Abdomen | Slice 23/95 | CT slice

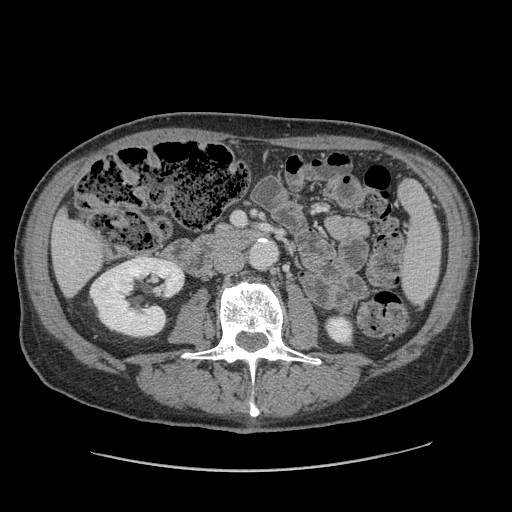 Pancreas = left=217, top=225, right=231, bottom=232.